CT slice | Field of view 392 mm wide, 1.25 mm slice spacing

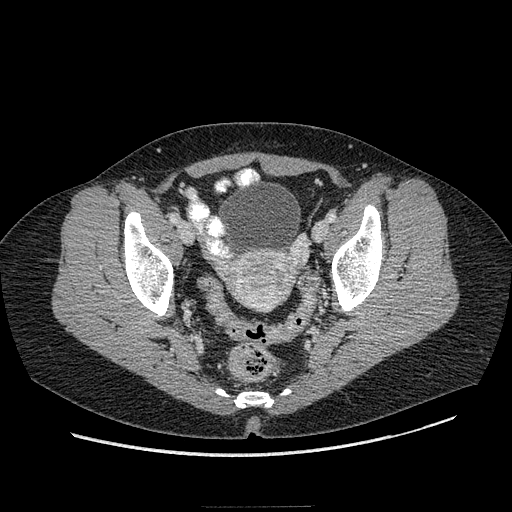

The colon tumor is located at region(230, 350, 249, 380).